Head. Slice 52/155.
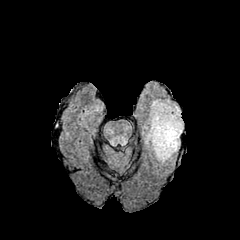
FLAIR MR image.
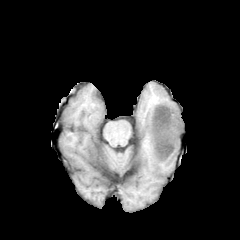
T1-weighted magnetic resonance.
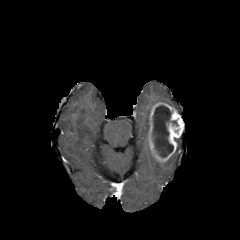
Post-contrast T1-weighted MR.
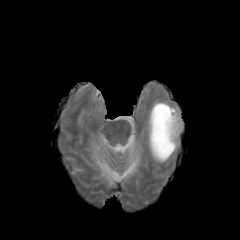
T2-weighted MRI of the same slice.
The enhancing tumor lies within 148,102,184,162. 2 edema regions are located at 144,124,151,155; 148,99,171,112. The non-enhancing tumor core is at 153,105,173,157.